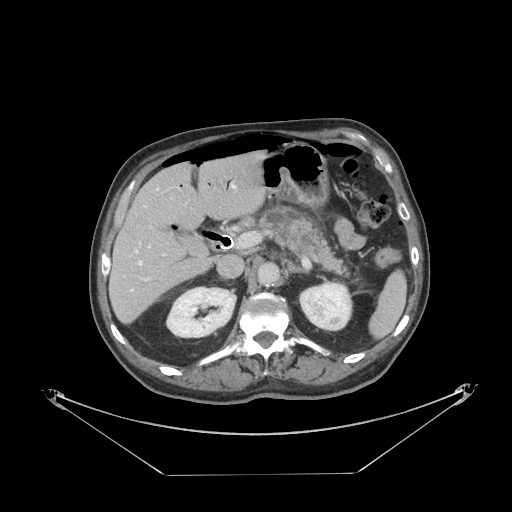

CT slice
Pancreas = (left=258, top=207, right=347, bottom=275).